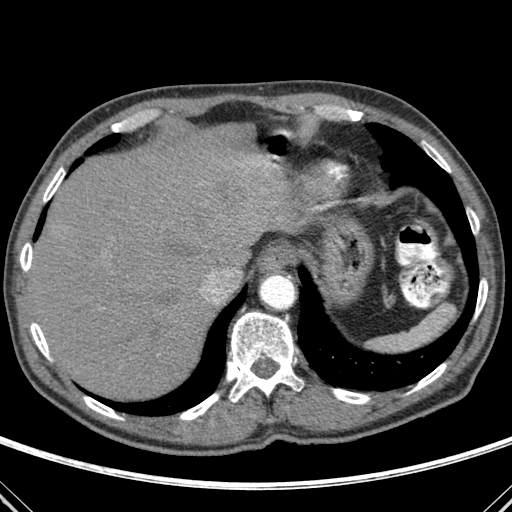 CT.
Liver at bbox=[29, 123, 290, 400].
Bone at bbox=[332, 389, 369, 403]; bbox=[83, 396, 122, 419]; bbox=[424, 142, 450, 172]; bbox=[467, 209, 479, 234]; bbox=[226, 312, 301, 402]; bbox=[30, 323, 49, 359]; bbox=[43, 167, 65, 201]; bbox=[20, 243, 32, 271]; bbox=[475, 279, 487, 317]; bbox=[180, 393, 219, 420]; bbox=[411, 363, 446, 392].
Lung at bbox=[82, 286, 246, 415]; bbox=[36, 205, 48, 237]; bbox=[85, 134, 120, 154]; bbox=[70, 158, 82, 170]; bbox=[298, 123, 476, 390].